Image width 404 mm; CT scan slice
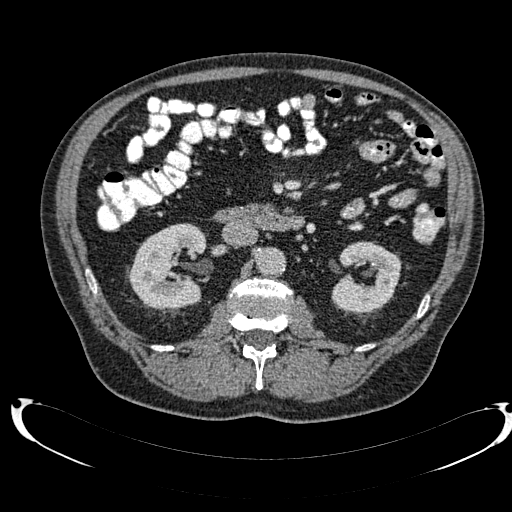 {"kidney": ["(x1=212, y1=245, x2=223, y2=256)", "(x1=332, y1=241, x2=400, y2=313)", "(x1=129, y1=223, x2=205, y2=309)"]}